FLAIR MR image.
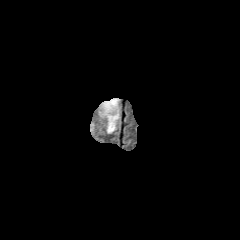
T1-weighted MR.
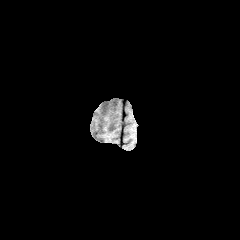
Post-contrast T1-weighted MR.
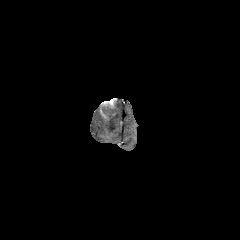
T2-weighted MRI.
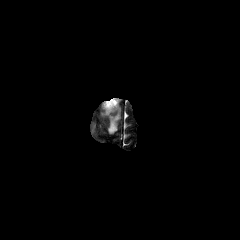
Enhancing tumor = <bbox>100, 98, 116, 119</bbox>.
Edema = <bbox>106, 98, 120, 133</bbox>.